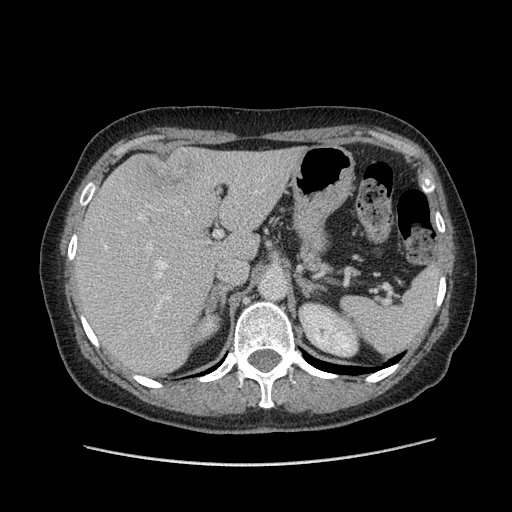 Liver. CT image. Image size 512x512. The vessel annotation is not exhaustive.
Findings:
• hepatic vessel: region(213, 231, 222, 237); region(137, 284, 138, 286); region(139, 276, 153, 287); region(147, 244, 151, 249); region(206, 241, 208, 242); region(156, 293, 169, 309); region(154, 259, 167, 279); region(138, 215, 145, 220)
• liver tumor: region(133, 149, 199, 190)